Magnetic resonance, Field of view 400 mm wide, 1.37 mm slice spacing, Slice index 85, Cardiac

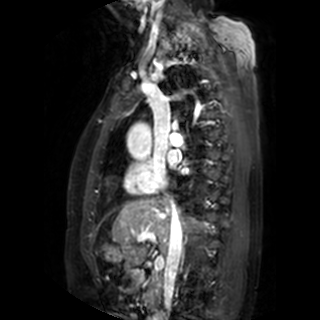
Segmented structures:
* left atrium: (168, 150, 176, 165)